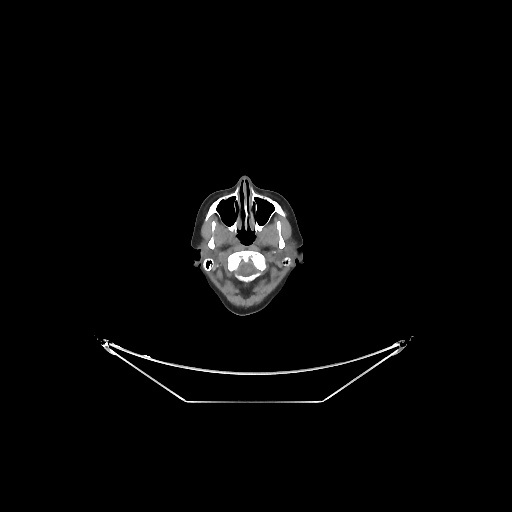 Computed tomography, Brain
brain:
  - <bbox>235, 259, 257, 276</bbox>